CT image. Field of view 420 mm wide, 2.50 mm slice spacing.
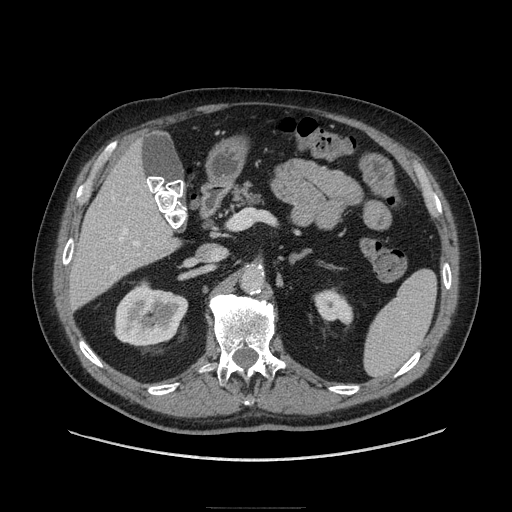
Pancreatic tumor: bounding box (left=248, top=195, right=258, bottom=203).
Pancreas: bounding box (left=230, top=182, right=263, bottom=209).